Image size 240x240, Brain
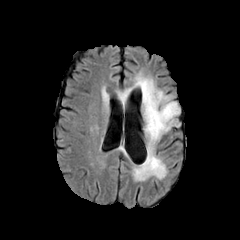
FLAIR MR image.
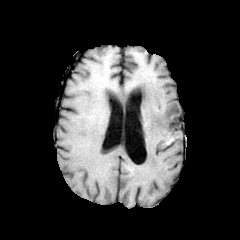
T1-weighted magnetic resonance.
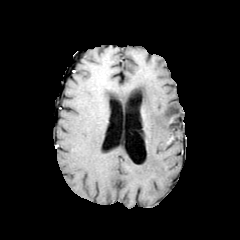
Same slice, post-contrast T1-weighted magnetic resonance.
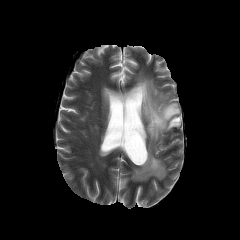
T2-weighted magnetic resonance.
<segmentation>
  <edema>117 73 180 181</edema>
</segmentation>